FLAIR MR image.
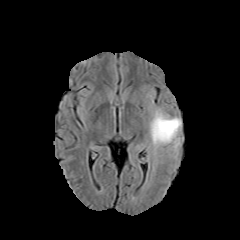
T1-weighted MR.
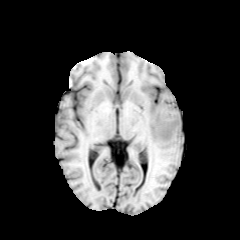
Post-contrast T1-weighted MR image.
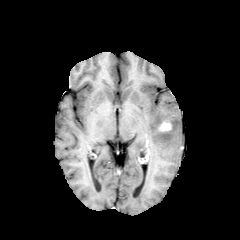
T2-weighted MRI.
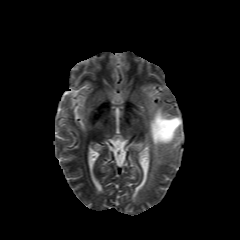
Brain, 240x240 px
The edema is bounded by rect(140, 98, 183, 163). 2 non-enhancing tumor core regions appear at rect(156, 132, 171, 139); rect(160, 119, 173, 131).